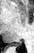
Hippocampus | MR image
posterior_hippocampus:
  - region(6, 41, 22, 47)